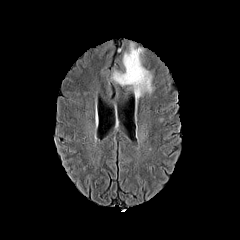
FLAIR magnetic resonance.
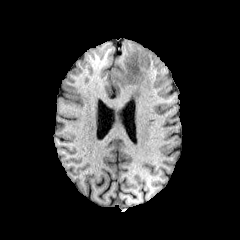
T1-weighted MRI.
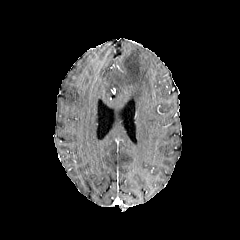
Post-contrast T1-weighted MRI.
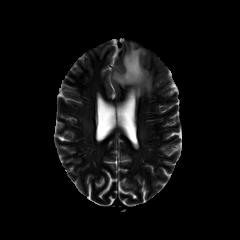
T2-weighted magnetic resonance of the same slice.
Brain.
The edema is bounded by <box>112,43,152,96</box>.